Slice 59 of 155. Head.
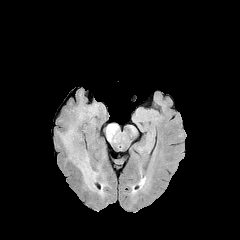
FLAIR MR image.
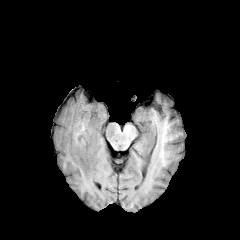
T1-weighted MR.
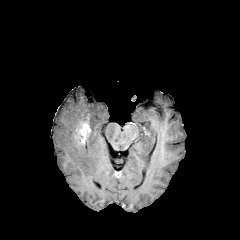
Post-contrast T1-weighted MRI.
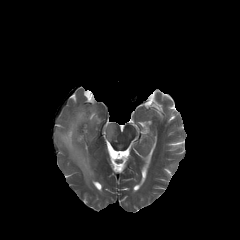
Same slice, T2-weighted MR.
{"edema": ["x1=99 y1=182 x2=105 y2=196", "x1=60 y1=125 x2=98 y2=191", "x1=76 y1=107 x2=98 y2=122", "x1=106 y1=124 x2=115 y2=141"], "enhancing_tumor": ["x1=76 y1=123 x2=90 y2=144"]}